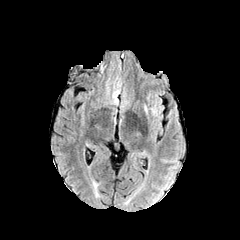
FLAIR MR.
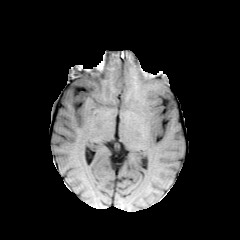
T1-weighted MRI.
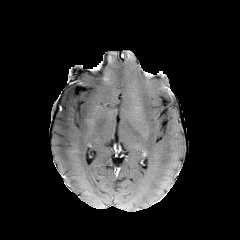
Post-contrast T1-weighted MR of the same slice.
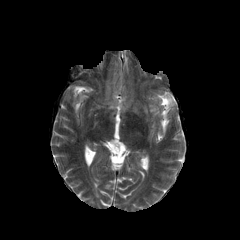
Same slice, T2-weighted MR.
Head
<segmentation>
  <edema>[x1=144, y1=94, x2=163, y2=125]</edema>
</segmentation>